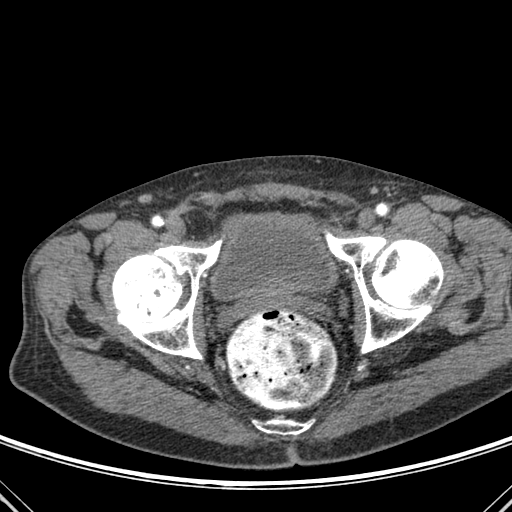

Computed tomography, Lower abdomen
urinary_bladder:
  - [212,210,343,298]
bone:
  - [253,419,312,434]
  - [325,231,443,353]
  - [112,240,222,359]